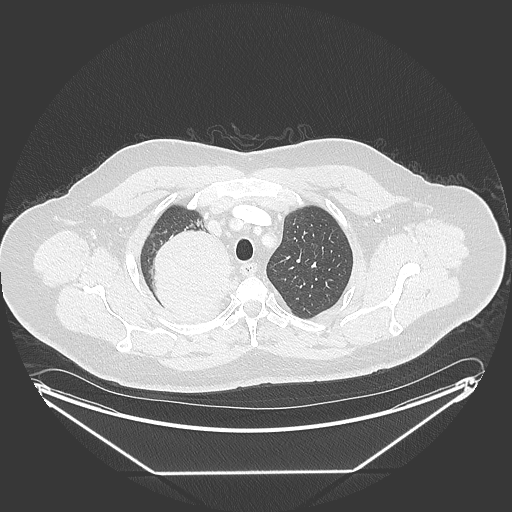
CT slice. <segmentation>
  <lung_tumor>[x1=150, y1=218, x2=233, y2=321]</lung_tumor>
</segmentation>